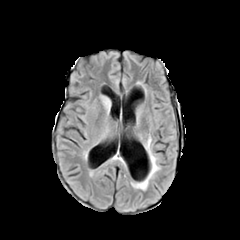
FLAIR MRI.
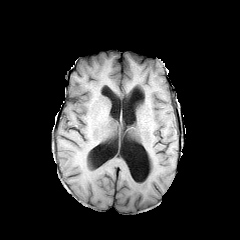
T1-weighted MRI of the same slice.
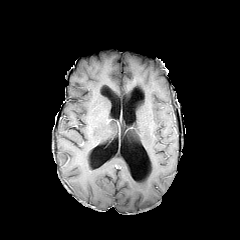
Post-contrast T1-weighted magnetic resonance of the same slice.
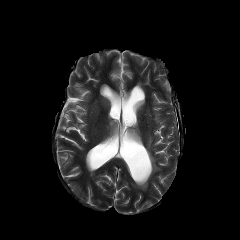
T2-weighted magnetic resonance.
240x240 px, Brain
edema: region(131, 136, 160, 189)